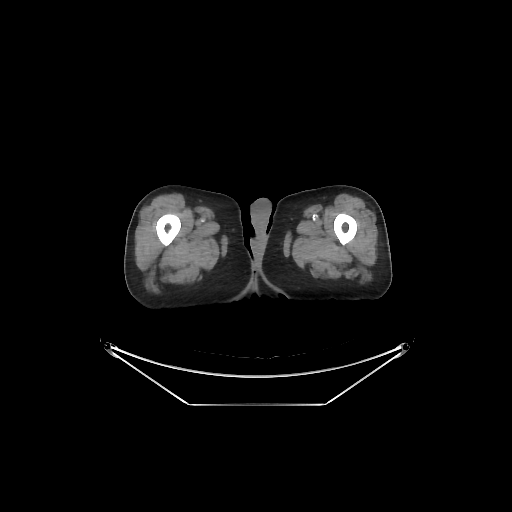

Computed tomography.
2 bone regions are bounded by <box>334,213,356,244</box>, <box>156,213,180,245</box>.